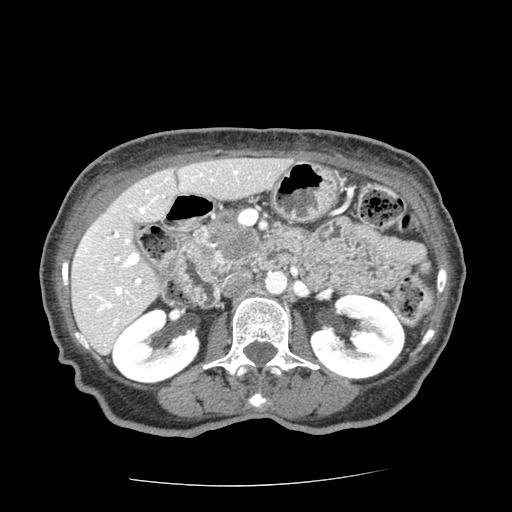

CT slice

The pancreas lies within 194 225 260 276. The pancreatic tumor lies within 208 210 257 261.